Slice index 120 | 512x512 px | CT image
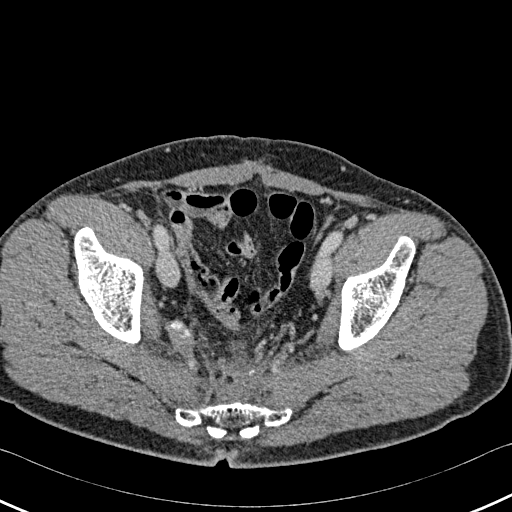

3 bone regions are bounded by 339, 236, 414, 349; 75, 227, 142, 343; 176, 402, 291, 437.